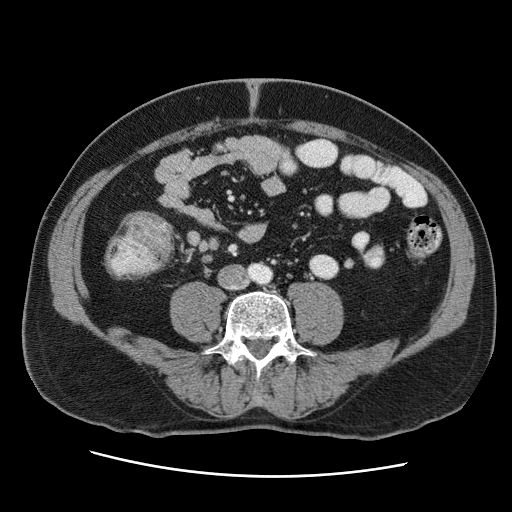 CT image. Image size 512x512.

Colon tumor — 104 242 120 280, 125 212 171 262.